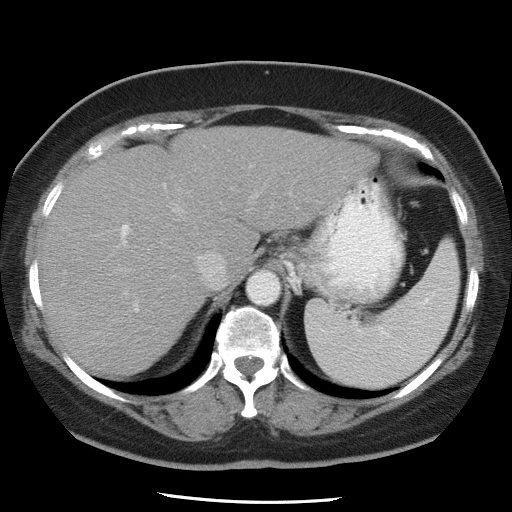 CT scan slice
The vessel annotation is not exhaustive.
5 hepatic vessel regions are bounded by l=252, t=192, r=257, b=197; l=172, t=204, r=175, b=205; l=174, t=207, r=181, b=211; l=122, t=224, r=128, b=233; l=199, t=254, r=224, b=284.